Abdomen. Computed tomography. 512x512.

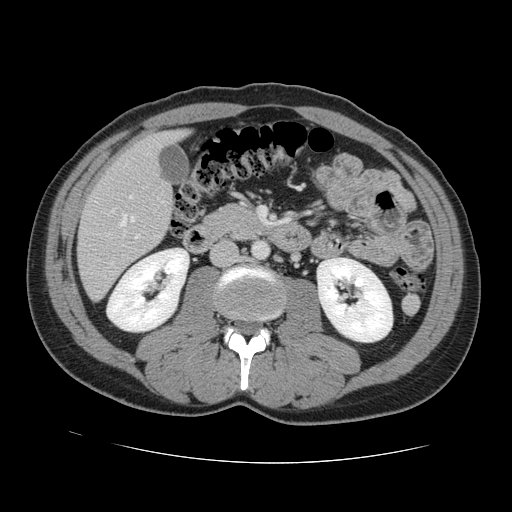 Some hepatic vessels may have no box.
{"hepatic_vessel": ["l=111, t=263, r=112, b=264", "l=111, t=209, r=114, b=212", "l=157, t=197, r=158, b=199", "l=120, t=213, r=134, b=226", "l=135, t=235, r=138, b=237", "l=123, t=230, r=125, b=233", "l=129, t=195, r=131, b=198"]}